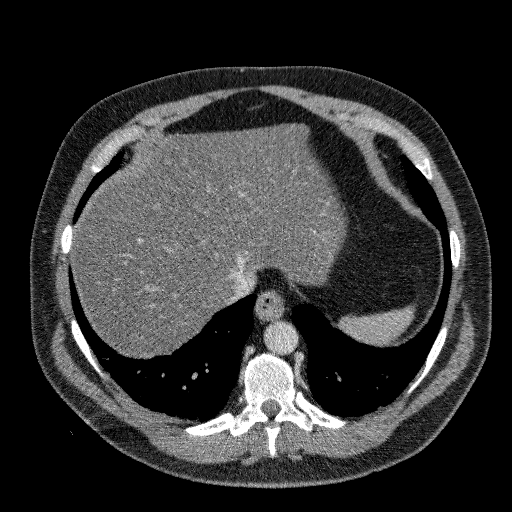 Computed tomography. Annotated regions:
- liver: (70, 123, 342, 356)